Slice 81 of 155
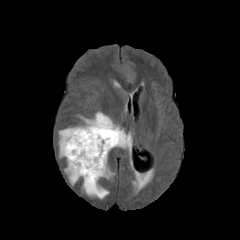
FLAIR magnetic resonance.
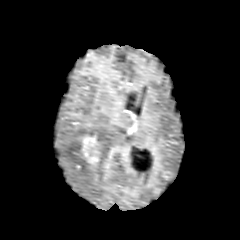
Same slice, T1-weighted magnetic resonance.
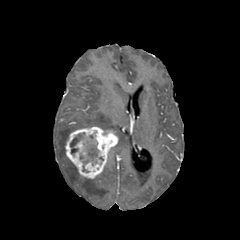
Post-contrast T1-weighted MR image of the same slice.
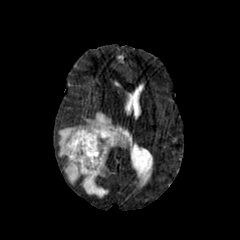
T2-weighted MRI of the same slice.
The non-enhancing tumor core is bounded by 70, 137, 78, 153. The enhancing tumor is located at 65, 125, 118, 180. 5 edema regions appear at 100, 166, 114, 178; 80, 112, 132, 148; 82, 178, 108, 198; 64, 159, 78, 184; 58, 126, 77, 157.